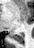
MR
The posterior hippocampus lies within x1=12 y1=34 x2=23 y2=41.